Slice index 94 | 240x240 | Brain
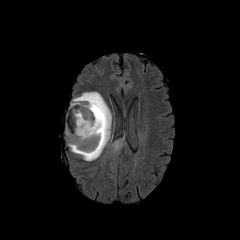
FLAIR MRI.
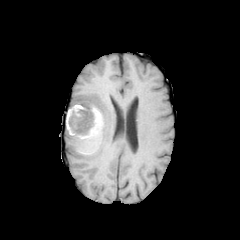
T1-weighted MR.
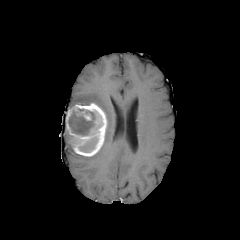
Post-contrast T1-weighted MR of the same slice.
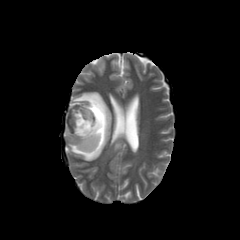
T2-weighted MR of the same slice.
{
  "non-enhancing_tumor_core": [
    "x1=80, y1=137, x2=97, y2=150",
    "x1=69, y1=110, x2=101, y2=135"
  ],
  "edema": [
    "x1=68, y1=92, x2=112, y2=161"
  ],
  "enhancing_tumor": [
    "x1=65, y1=102, x2=107, y2=156"
  ]
}